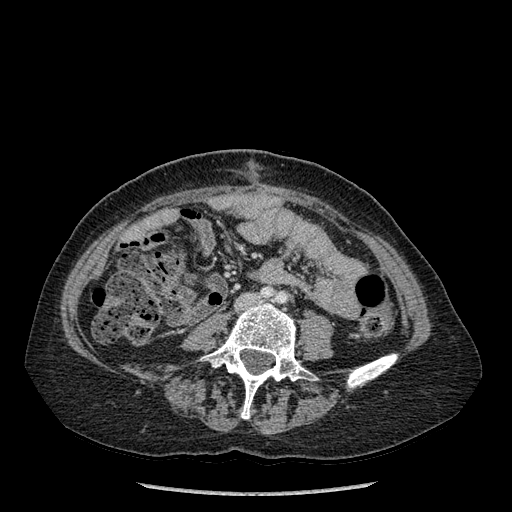 Image size 512x512. CT slice.

- bone: rect(203, 303, 307, 418); rect(347, 354, 397, 387)